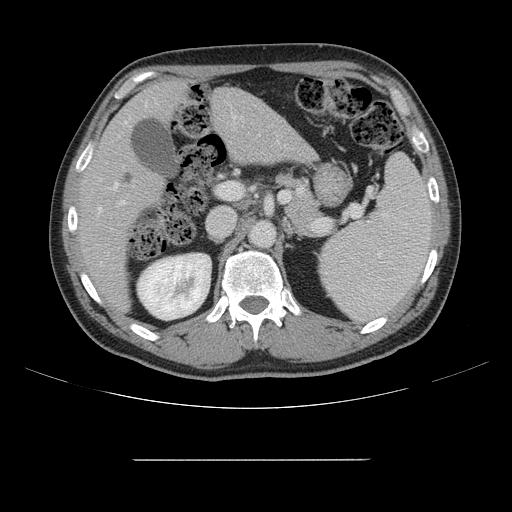
Computed tomography
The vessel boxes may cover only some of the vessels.
6 hepatic vessel regions are located at 119:200:124:204, 258:133:259:135, 232:114:234:119, 114:182:118:188, 98:207:101:212, 97:215:98:217.